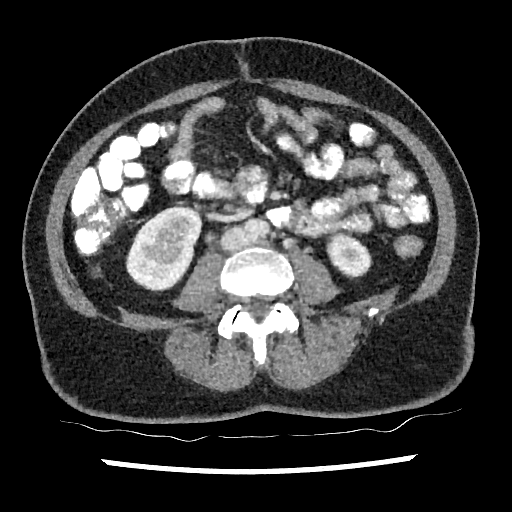
Computed tomography
Kidney: 127, 208, 200, 289; 329, 239, 369, 275.